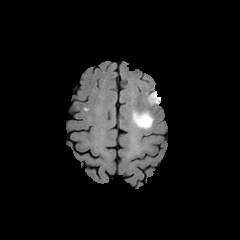
FLAIR MR.
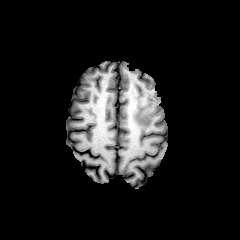
T1-weighted MR of the same slice.
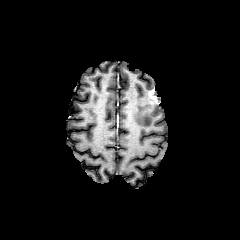
Post-contrast T1-weighted MR image.
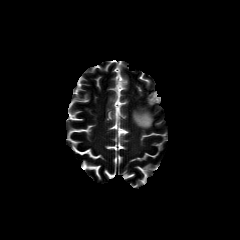
T2-weighted MR image.
Head, Image size 240x240
The edema appears at (132, 107, 153, 129). The enhancing tumor is bounded by (149, 88, 160, 103).